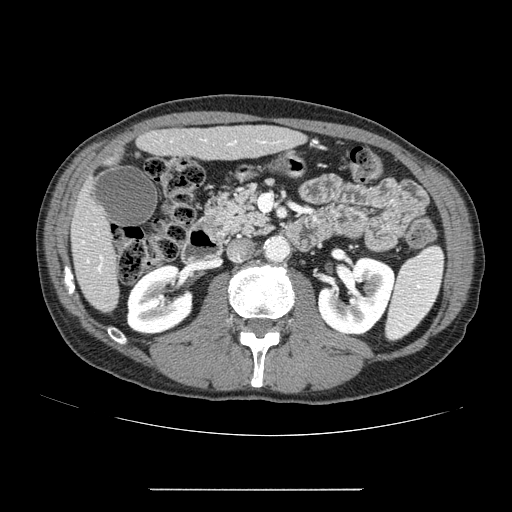 CT slice
The pancreas is at left=204, top=184, right=272, bottom=241.